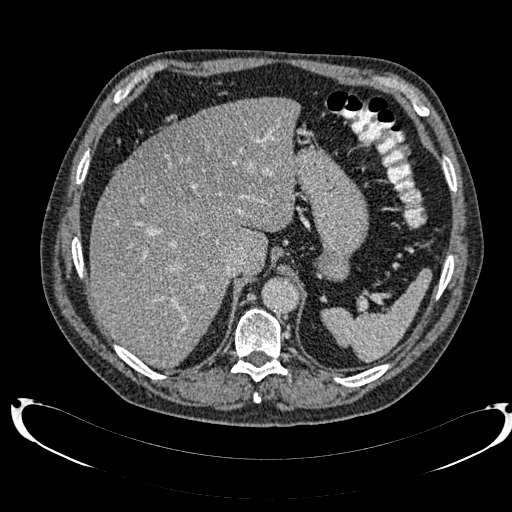
CT slice | Abdomen
The liver is located at [91,97,299,367]. The focal liver lesion is located at [134,102,259,210].